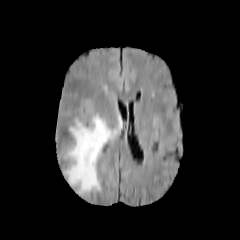
FLAIR magnetic resonance.
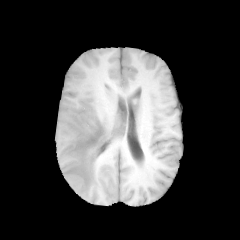
Same slice, T1-weighted MR.
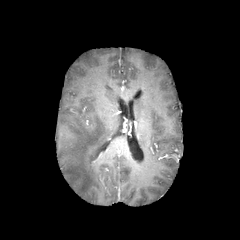
Post-contrast T1-weighted MRI.
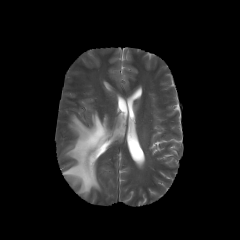
T2-weighted MRI.
Image size 240x240
The edema appears at box(63, 112, 122, 193).